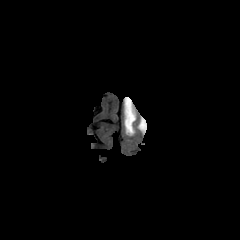
FLAIR MR image.
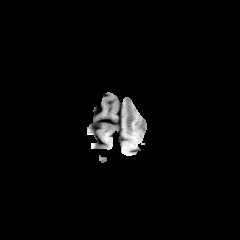
T1-weighted magnetic resonance.
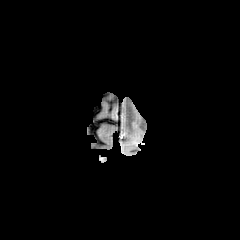
Post-contrast T1-weighted magnetic resonance.
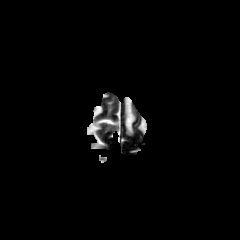
T2-weighted MR.
<segmentation>
  <edema>(123, 97, 146, 136)</edema>
</segmentation>